CT scan slice

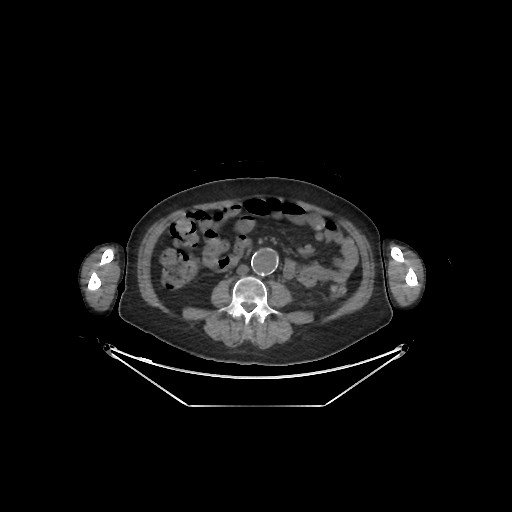

5 bone regions are bounded by (x1=405, y1=263, x2=417, y2=286), (x1=99, y1=249, x2=113, y2=265), (x1=88, y1=272, x2=100, y2=290), (x1=391, y1=247, x2=404, y2=262), (x1=229, y1=277, x2=270, y2=334).